240x240 px.
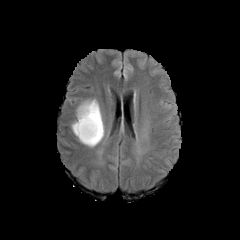
FLAIR MRI.
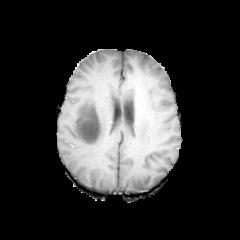
Same slice, T1-weighted MRI.
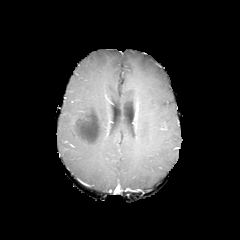
Same slice, post-contrast T1-weighted MR image.
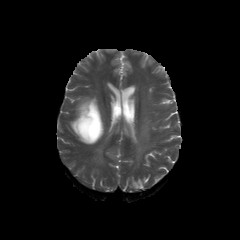
T2-weighted magnetic resonance.
edema:
  - bbox(70, 97, 107, 146)
non-enhancing_tumor_core:
  - bbox(79, 109, 99, 141)